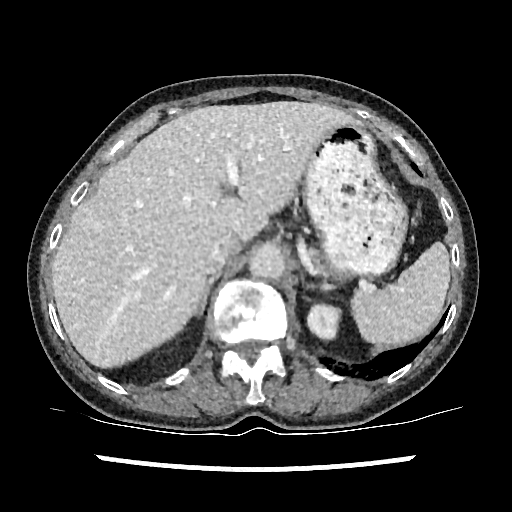
Image size 512x512 | CT scan slice

The liver is bounded by bbox(53, 103, 352, 367).